CT image | Liver 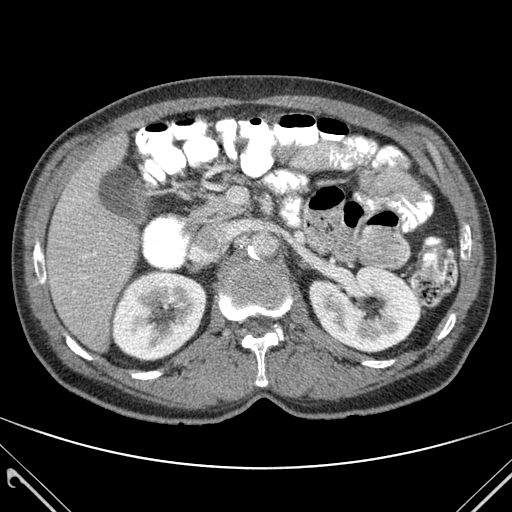
Segmented structures:
* kidney: 114, 273, 204, 359; 310, 267, 419, 351
* liver: 46, 133, 141, 349
* bone: 34, 242, 45, 282; 219, 269, 291, 320; 132, 371, 160, 379; 438, 314, 455, 338; 67, 336, 91, 359; 363, 360, 393, 367; 242, 329, 282, 386; 461, 226, 470, 257